Computed tomography.

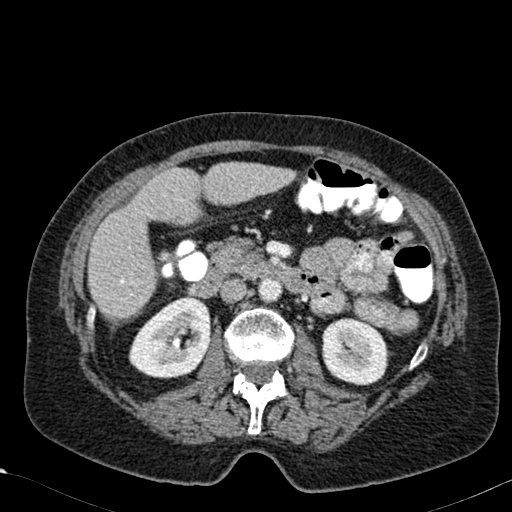
kidney: (left=323, top=319, right=387, bottom=384), (left=129, top=297, right=210, bottom=377) | liver: (left=90, top=163, right=294, bottom=319)